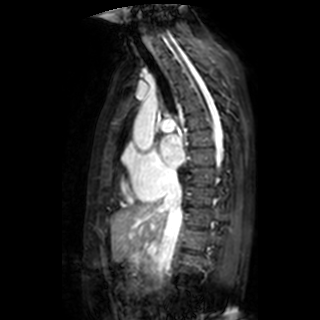

Magnetic resonance; Cardiac
<segmentation>
  <left_atrium>159 135 184 168</left_atrium>
</segmentation>